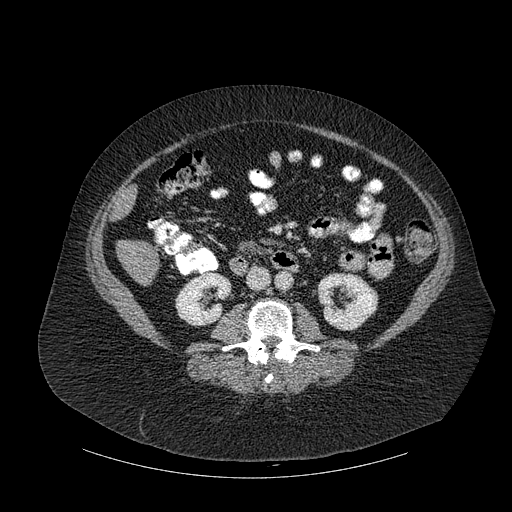
Liver | Computed tomography
Kidney: region(176, 272, 230, 325); region(318, 274, 376, 329).
Bone: region(265, 374, 273, 382); region(222, 301, 319, 364).
Liver: region(113, 185, 137, 217); region(115, 240, 159, 285).